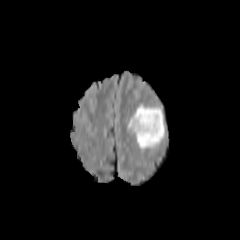
FLAIR magnetic resonance.
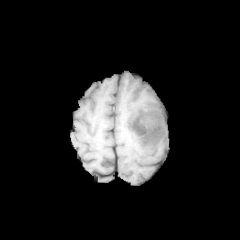
T1-weighted MR.
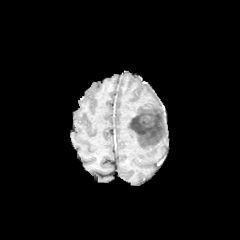
Post-contrast T1-weighted MR.
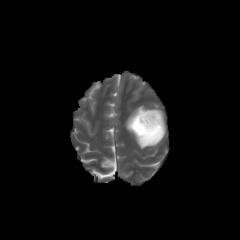
T2-weighted MRI.
Head
Edema — {"x1": 127, "y1": 105, "x2": 168, "y2": 148}.
Non-enhancing tumor core — {"x1": 130, "y1": 114, "x2": 158, "y2": 135}.